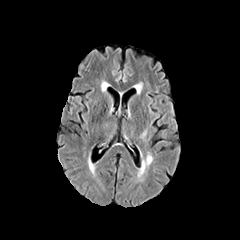
FLAIR magnetic resonance.
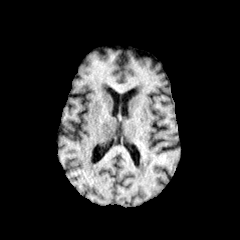
T1-weighted MR of the same slice.
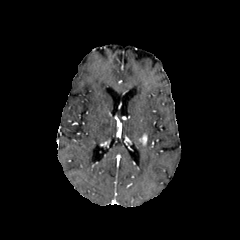
Post-contrast T1-weighted MRI of the same slice.
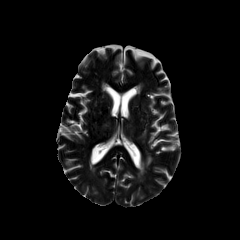
Same slice, T2-weighted magnetic resonance.
<segmentation>
  <edema>[x1=136, y1=152, x2=153, y2=180]</edema>
  <enhancing_tumor>[x1=139, y1=133, x2=147, y2=146]</enhancing_tumor>
</segmentation>